MR image. Heart. 320x320 px. Image width 400 mm.
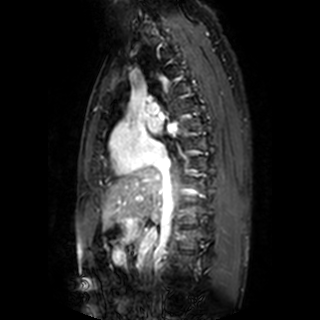

- left atrium: l=146, t=117, r=161, b=134; l=167, t=123, r=176, b=133